Slice 23 of 37 | MRI 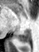 Posterior hippocampus — (18,30,30,42).